CT image; Abdomen; Slice 496/707 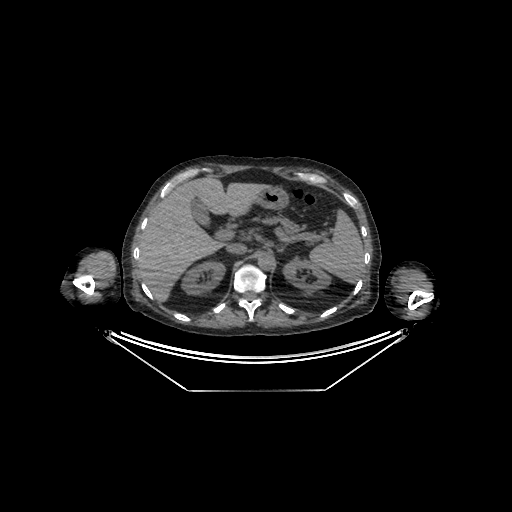

Kidney at box(282, 257, 331, 294); box(181, 260, 225, 294).
Liver at box(136, 176, 268, 301).